Brain. Slice 47 of 155.
FLAIR MR.
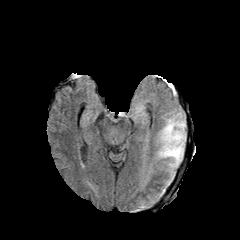
T1-weighted MRI.
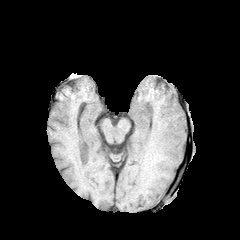
Post-contrast T1-weighted MR.
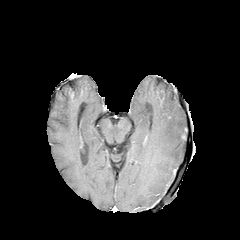
T2-weighted magnetic resonance.
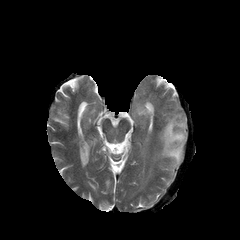
edema: x1=162 y1=120 x2=185 y2=174